CT, 512x512 px
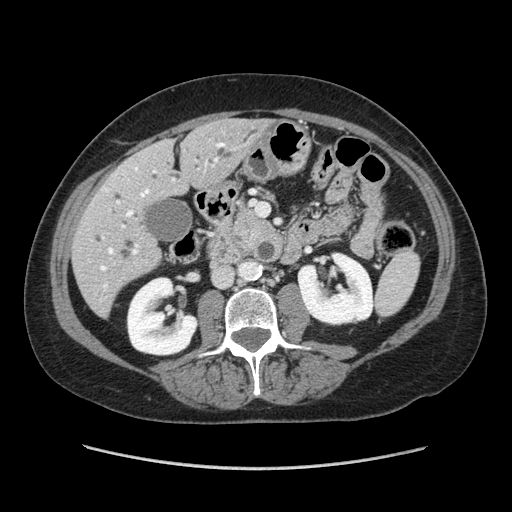

pancreas:
  - [230,192,270,254]